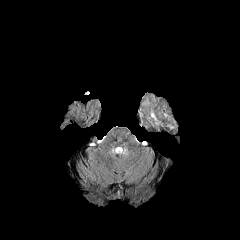
FLAIR MR image.
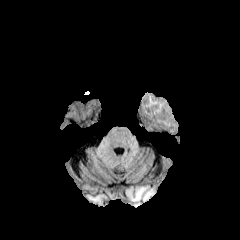
T1-weighted MR image of the same slice.
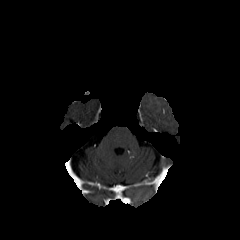
Post-contrast T1-weighted MRI.
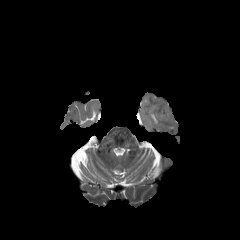
T2-weighted MR of the same slice.
The edema is bounded by (x1=149, y1=111, x2=160, y2=125).